Head, Image width 240 mm
FLAIR magnetic resonance.
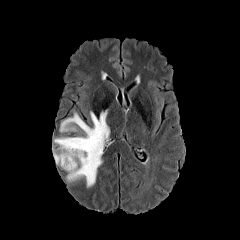
T1-weighted magnetic resonance.
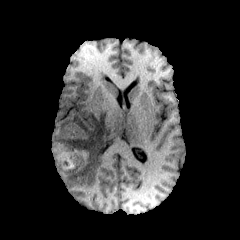
Post-contrast T1-weighted magnetic resonance.
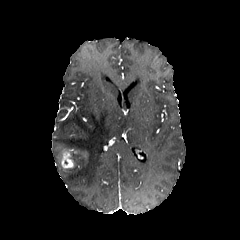
T2-weighted magnetic resonance.
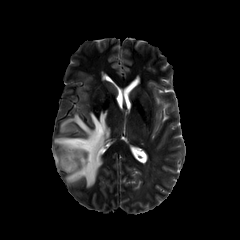
• enhancing tumor: 61, 152, 74, 169
• non-enhancing tumor core: 71, 151, 87, 166; 58, 151, 71, 169
• edema: 53, 110, 110, 188